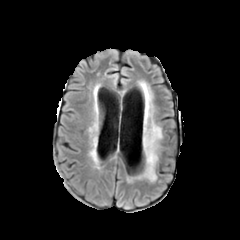
FLAIR MRI.
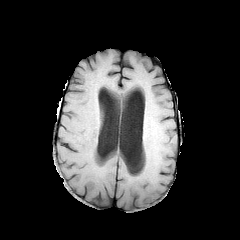
T1-weighted MR of the same slice.
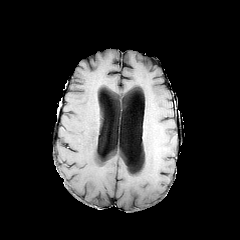
Post-contrast T1-weighted MR image.
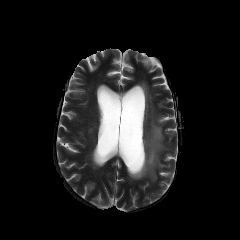
T2-weighted MR.
<segmentation>
  <edema>(137,81,161,180)</edema>
</segmentation>